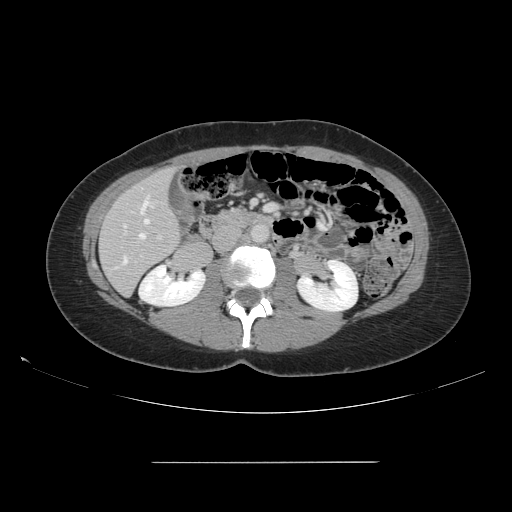

Image size 512x512, CT image
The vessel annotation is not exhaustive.
Annotated regions:
• hepatic vessel: box(144, 219, 149, 224); box(124, 225, 126, 229); box(158, 236, 160, 237); box(139, 233, 145, 239); box(140, 194, 153, 214); box(123, 256, 127, 264); box(114, 267, 118, 268)